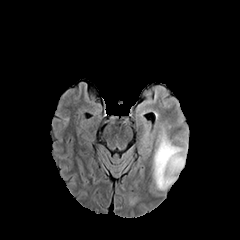
FLAIR magnetic resonance.
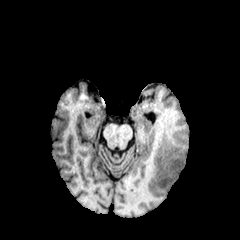
T1-weighted MR of the same slice.
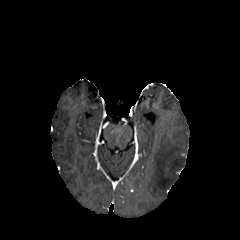
Same slice, post-contrast T1-weighted MR.
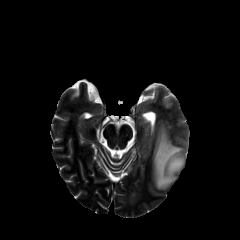
T2-weighted magnetic resonance.
edema:
  - x1=152, y1=127, x2=186, y2=189